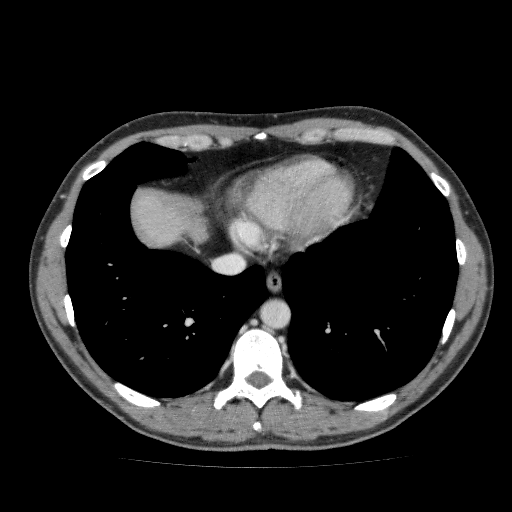
Computed tomography
Liver = box(129, 188, 207, 246).